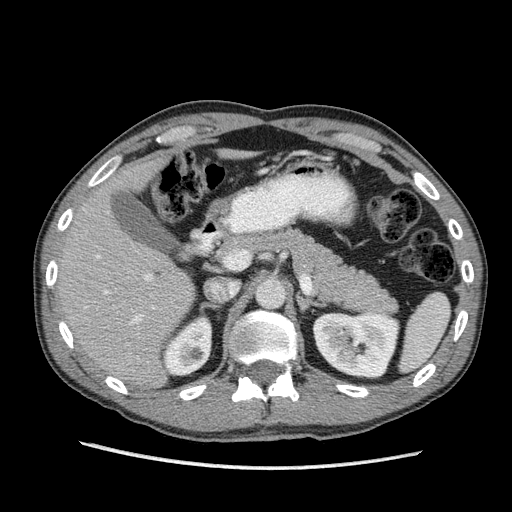
CT, Image size 512x512, Liver
liver: bbox=[217, 148, 244, 158]; bbox=[53, 155, 196, 389] | kidney: bbox=[166, 318, 210, 374]; bbox=[314, 312, 397, 376]